CT scan slice

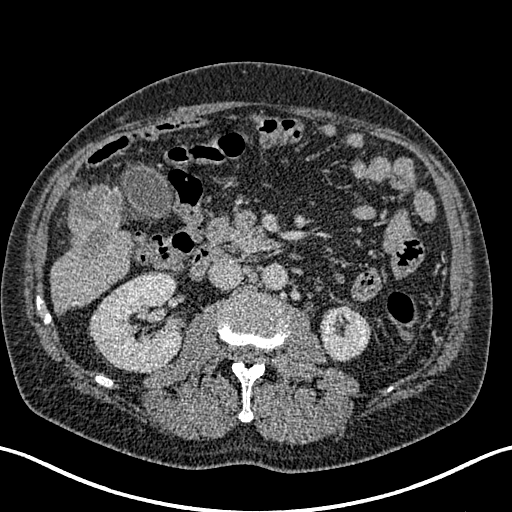

2 kidney regions are located at bbox(91, 274, 180, 371); bbox(321, 307, 369, 359). The liver appears at bbox(49, 183, 132, 313). The hepatic lesion is at bbox(70, 190, 116, 260).